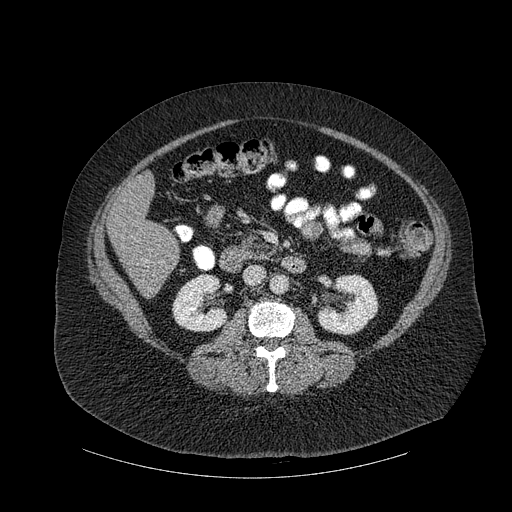 Liver, Image size 512x512, Computed tomography

Bone — (248,302,294,337), (256,346,286,391).
Kidney — (173,275,226,330), (318,275,377,333).
Liver — (108,174,180,295).